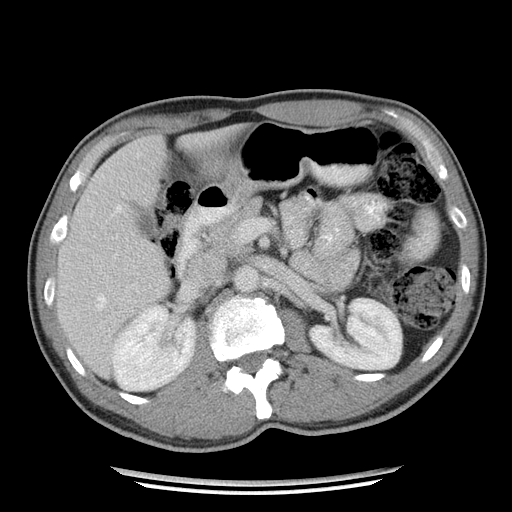 Abdomen. CT image. Image size 512x512.

The pancreas lies within 208:198:262:253.